CT slice.
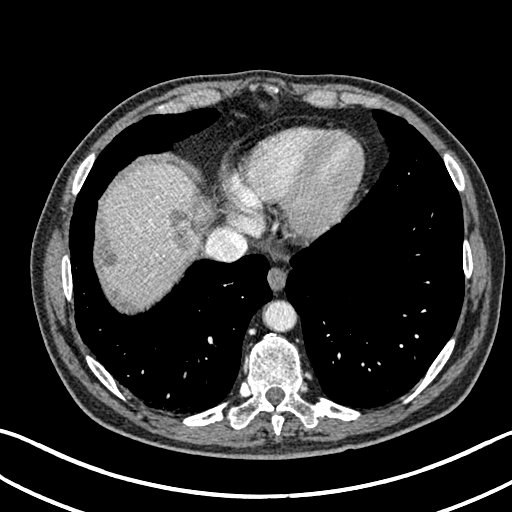
Liver = 96,163,199,304.
Liver lesion = 97,241,116,265; 170,210,191,250.